FLAIR MRI.
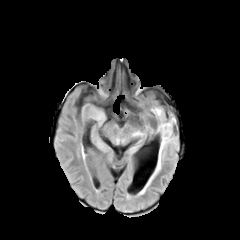
T1-weighted MR image.
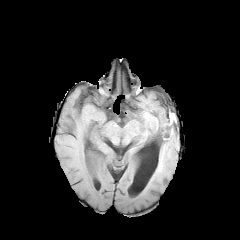
Post-contrast T1-weighted MR image.
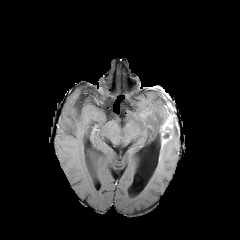
T2-weighted MR image.
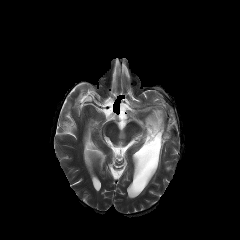
Brain
Enhancing tumor: bounding box 160 118 173 143.
Edema: bounding box 148 107 168 135, 156 145 161 169.
Non-enhancing tumor core: bounding box 156 124 162 143, 161 128 172 149.